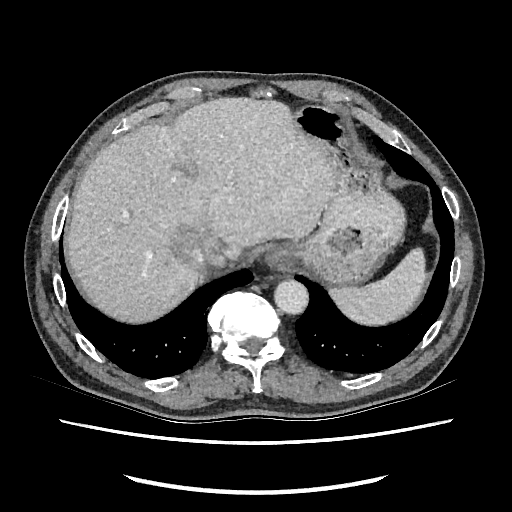
Abdomen; CT
2 hepatic lesion regions appear at 172 225 209 264, 179 164 198 175. The liver is bounded by 69 99 333 319.